Image size 512x512; Computed tomography 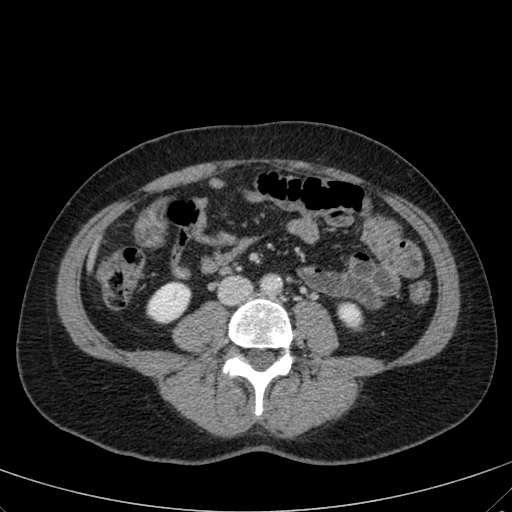
Segmented structures:
* kidney: 149 283 189 321, 340 305 359 325
* liver: 92 235 101 251